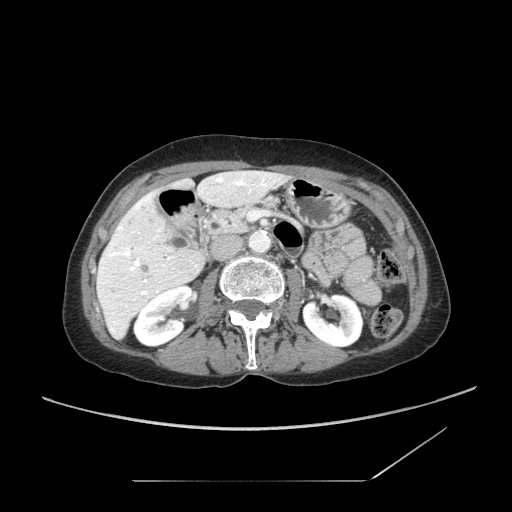

CT scan slice; 512x512

{
  "pancreas": [
    "x1=207, y1=197, x2=282, y2=236"
  ]
}